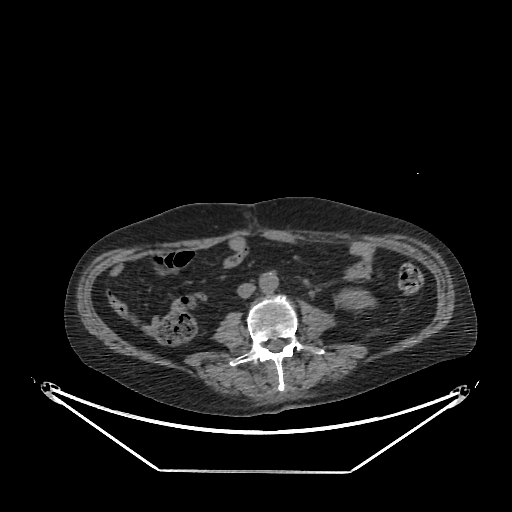

CT
Segmented structures:
• kidney: [x1=334, y1=289, x2=375, y2=308]